240x240; Slice 67/155
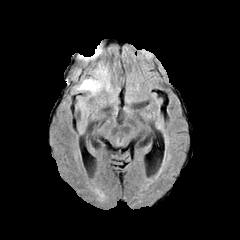
FLAIR MR.
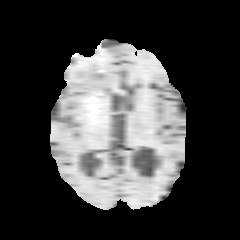
T1-weighted MR image.
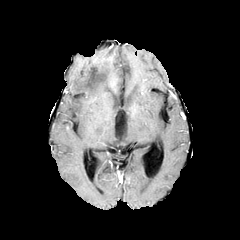
Post-contrast T1-weighted magnetic resonance.
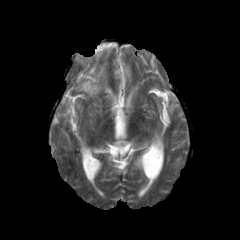
T2-weighted MR.
Findings:
* edema: rect(73, 64, 112, 95)